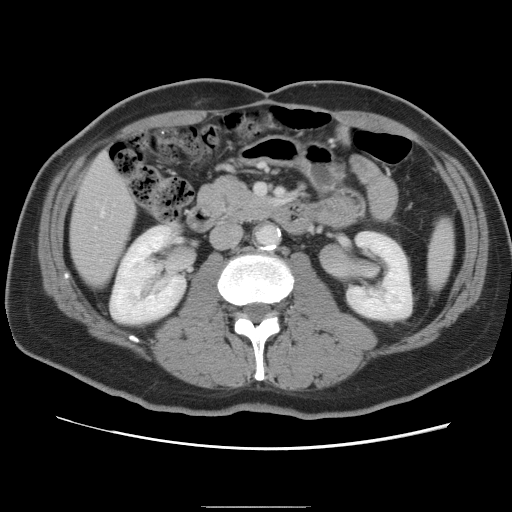 Computed tomography, Abdomen
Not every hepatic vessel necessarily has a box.
Findings:
• hepatic vessel: left=100, top=259, right=101, bottom=260; left=100, top=209, right=103, bottom=215; left=95, top=226, right=96, bottom=228